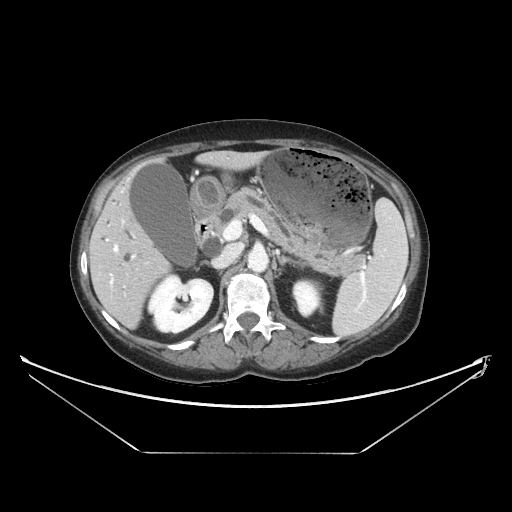
CT. Image size 512x512.
Findings:
• pancreas: x1=217 y1=188 x2=364 y2=275